Chest. Slice 456 of 588. Field of view 351x351 mm. CT scan slice. 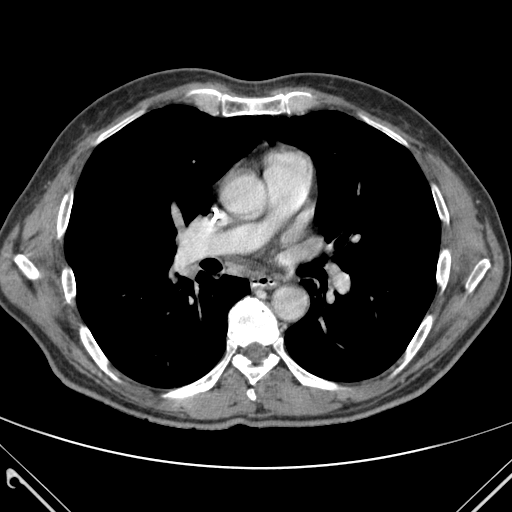 Bone = bbox=[362, 117, 405, 143]; bbox=[400, 316, 431, 368]; bbox=[164, 297, 336, 397]; bbox=[62, 270, 75, 301]; bbox=[80, 328, 116, 379]; bbox=[436, 250, 450, 288]; bbox=[433, 187, 448, 221]; bbox=[57, 195, 72, 236]; bbox=[466, 259, 489, 291]; bbox=[247, 389, 255, 399]; bbox=[97, 113, 139, 142]; bbox=[15, 255, 38, 278]; bbox=[191, 89, 310, 115].
Lung = bbox=[64, 105, 440, 387].